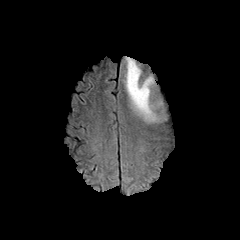
FLAIR MR image.
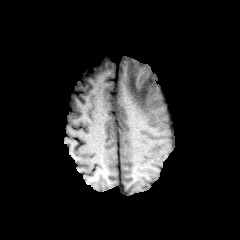
Same slice, T1-weighted MRI.
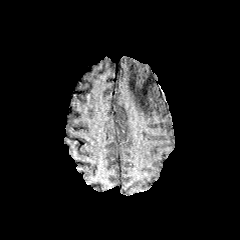
Same slice, post-contrast T1-weighted MR image.
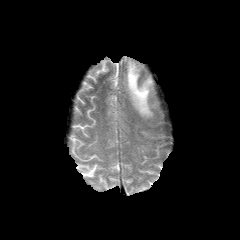
Same slice, T2-weighted magnetic resonance.
240x240 px
<segmentation>
  <edema>l=125, t=56, r=154, b=118</edema>
</segmentation>